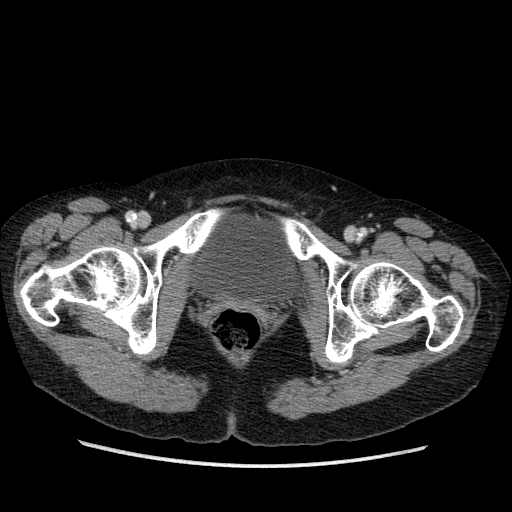

CT scan slice, Pelvis

<segmentation>
  <urinary_bladder>x1=185 y1=210 x2=313 y2=314</urinary_bladder>
</segmentation>